512x512 px, CT, Slice 286 of 689
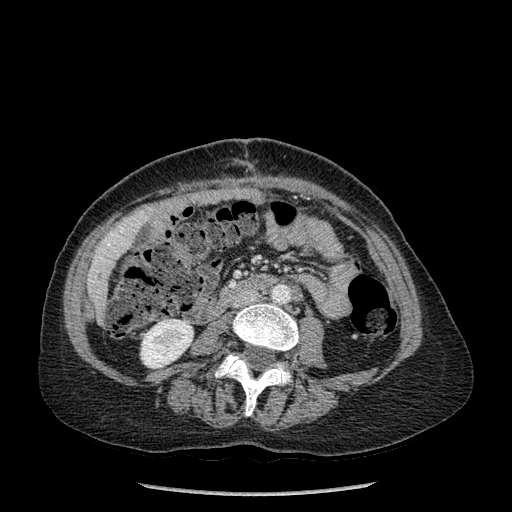 Bone = <bbox>215, 353, 291, 415</bbox>, <bbox>233, 303, 298, 350</bbox>.
Liver = <bbox>87, 207, 153, 326</bbox>.
Kidney = <bbox>141, 319, 193, 368</bbox>.